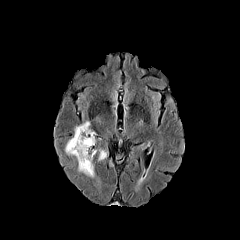
FLAIR MR image.
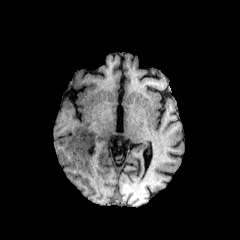
T1-weighted MRI.
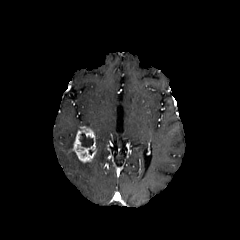
Post-contrast T1-weighted magnetic resonance of the same slice.
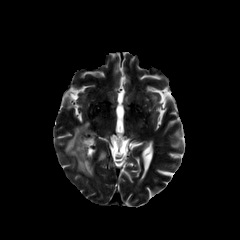
Same slice, T2-weighted magnetic resonance.
The enhancing tumor is bounded by 72,125,97,162. The non-enhancing tumor core is located at 79,132,93,147. The edema lies within 65,127,108,177.